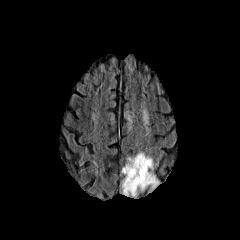
FLAIR MRI.
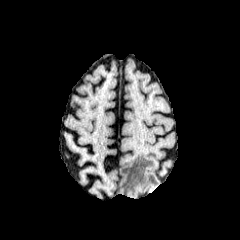
T1-weighted MRI.
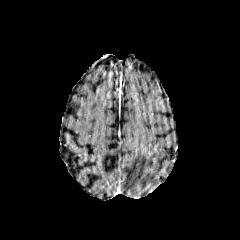
Post-contrast T1-weighted MR.
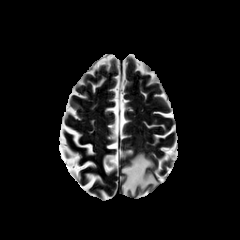
T2-weighted MR.
240x240; Brain
edema: [119, 151, 160, 198]